CT; Field of view 377x377 mm; Abdomen 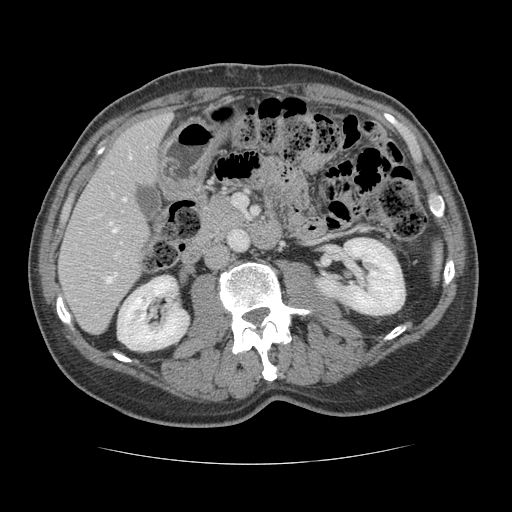

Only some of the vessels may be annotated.
Hepatic vessel: rect(115, 252, 118, 256); rect(106, 272, 117, 282); rect(109, 222, 117, 231); rect(123, 198, 126, 200); rect(129, 154, 131, 159).